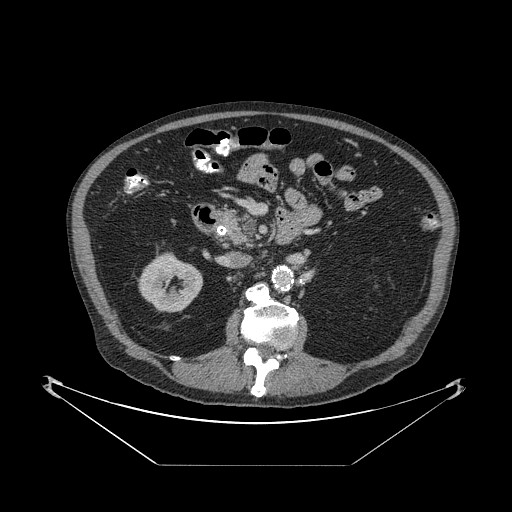

Abdomen; CT slice; 512x512 px
pancreas: (217,210,256,247)